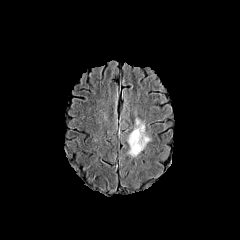
FLAIR MR image.
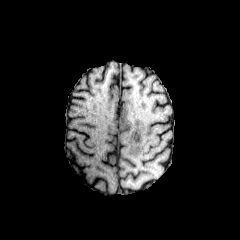
T1-weighted MRI of the same slice.
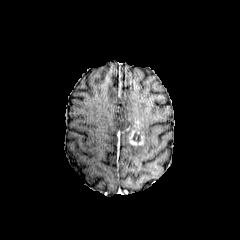
Post-contrast T1-weighted MR image.
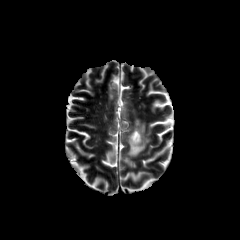
Same slice, T2-weighted MR image.
Brain | 240x240
2 non-enhancing tumor core regions appear at {"x1": 131, "y1": 130, "x2": 140, "y2": 143}, {"x1": 130, "y1": 145, "x2": 141, "y2": 154}. The edema appears at {"x1": 133, "y1": 118, "x2": 150, "y2": 155}. The enhancing tumor lies within {"x1": 128, "y1": 131, "x2": 144, "y2": 147}.